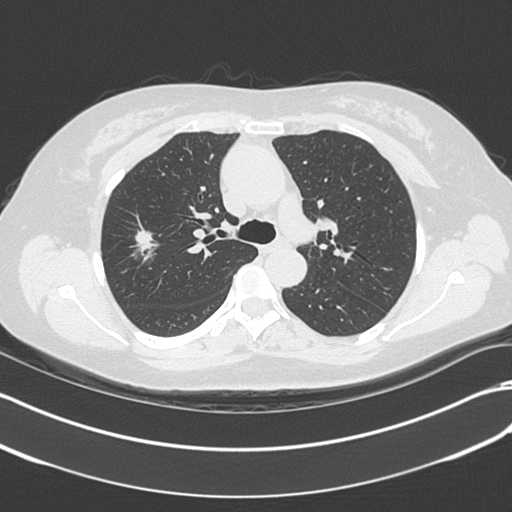 Lung. 512x512 px. CT slice. Segmented structures:
- lung tumor: box(132, 229, 160, 267)